Slice 108/155 | 240x240
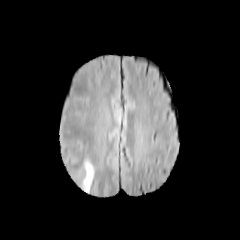
FLAIR magnetic resonance.
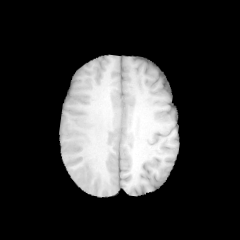
Same slice, T1-weighted MRI.
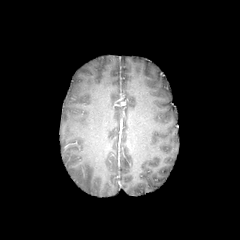
Post-contrast T1-weighted MR image of the same slice.
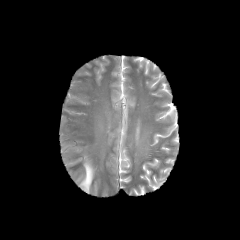
T2-weighted MR image of the same slice.
<segmentation>
  <edema>79 161 94 191</edema>
</segmentation>